Field of view 480 mm wide, 1.50 mm slice spacing, CT slice, Image size 512x512, Abdomen
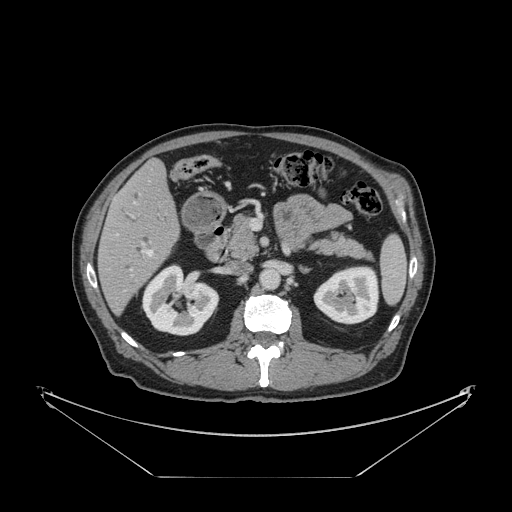 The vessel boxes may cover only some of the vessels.
4 hepatic vessel regions appear at bbox(130, 269, 131, 270); bbox(131, 275, 132, 276); bbox(116, 234, 117, 235); bbox(142, 244, 152, 255).